512x512 px. Abdomen. CT.

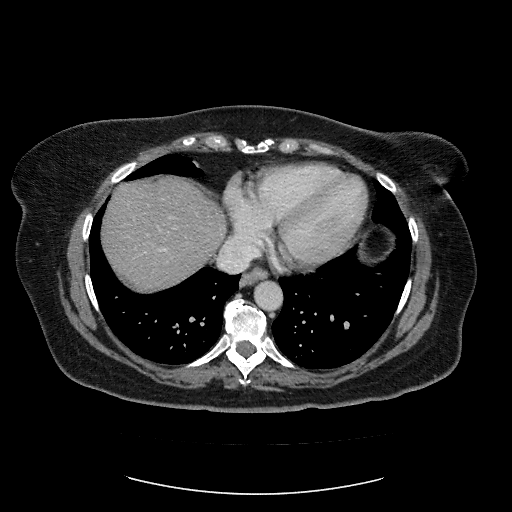
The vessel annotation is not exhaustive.
3 hepatic vessel regions are bounded by 169,217,173,218; 144,251,146,253; 159,249,165,250.